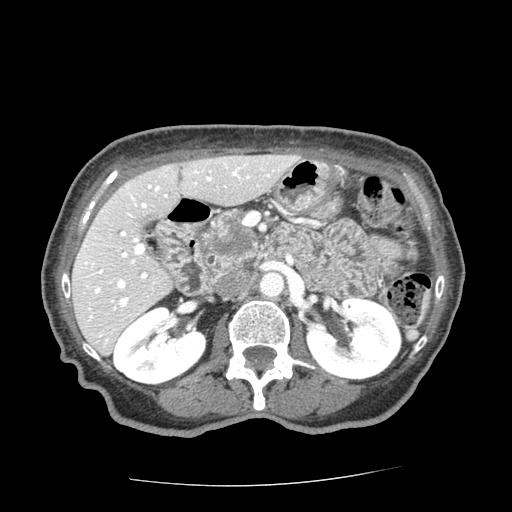
Computed tomography.
- pancreas: <box>199,210,258,278</box>
- pancreatic tumor: <box>206,215,252,258</box>